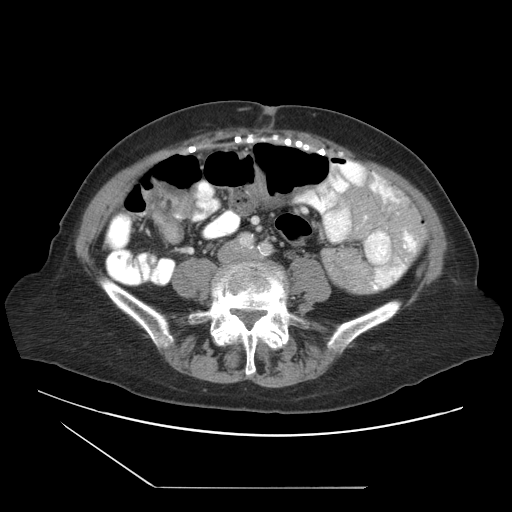
CT slice

The colon tumor is at {"x1": 147, "y1": 183, "x2": 191, "y2": 223}.